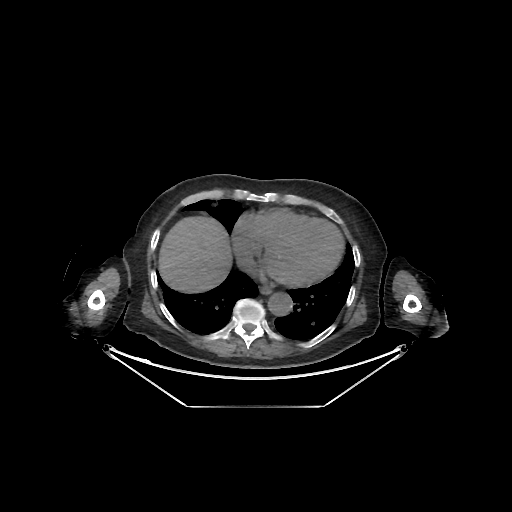
Computed tomography; Image size 512x512; Abdomen
10 bone regions appear at <box>206,299,280,348</box>, <box>87,289,105,310</box>, <box>353,246,359,266</box>, <box>160,304,175,325</box>, <box>151,271,157,288</box>, <box>347,288,354,305</box>, <box>302,326,334,346</box>, <box>247,193,274,201</box>, <box>403,294,421,312</box>, <box>151,230,159,249</box>. 3 lung regions are located at <box>181,199,247,234</box>, <box>274,242,354,340</box>, <box>156,267,258,334</box>. The liver lies within <box>159,217,231,291</box>.